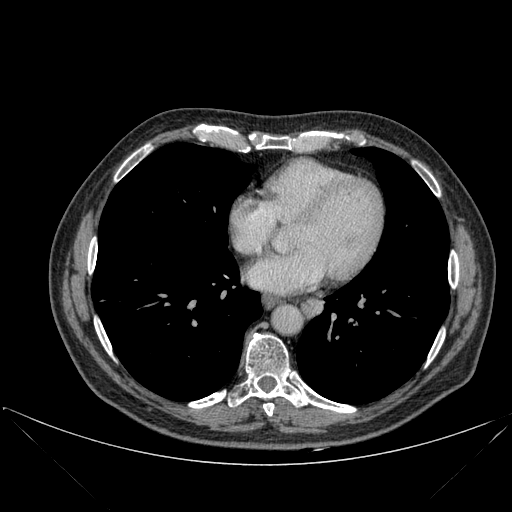 Thorax. CT. {
  "bone": [
    "(x1=425, y1=329, x2=444, y2=366)",
    "(x1=189, y1=391, x2=225, y2=408)",
    "(x1=303, y1=131, x2=343, y2=137)",
    "(x1=114, y1=145, x2=149, y2=181)",
    "(x1=448, y1=250, x2=458, y2=287)",
    "(x1=94, y1=318, x2=112, y2=355)",
    "(x1=425, y1=170, x2=440, y2=196)",
    "(x1=263, y1=403, x2=273, y2=415)",
    "(x1=229, y1=333, x2=355, y2=412)",
    "(x1=256, y1=135, x2=291, y2=149)",
    "(x1=88, y1=237, x2=97, y2=273)"
  ],
  "lung": [
    "(x1=297, y1=147, x2=449, y2=403)",
    "(x1=91, y1=143, x2=262, y2=401)"
  ]
}